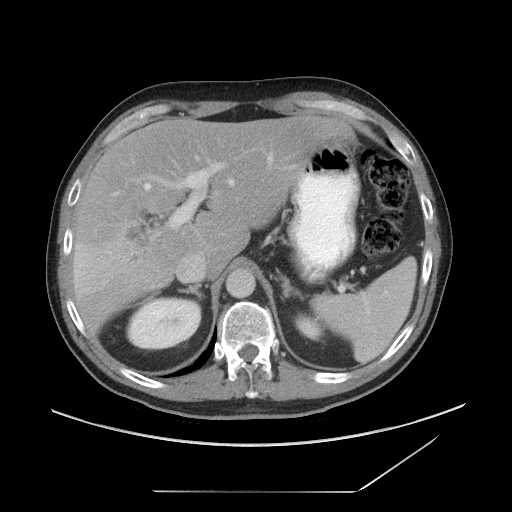 CT slice. 512x512 px. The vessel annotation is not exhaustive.
{
  "liver_tumor": [
    "[130, 254, 144, 268]"
  ],
  "hepatic_vessel": [
    "[229, 180, 231, 181]",
    "[212, 165, 220, 171]",
    "[180, 198, 196, 219]",
    "[159, 180, 162, 181]",
    "[188, 172, 208, 186]",
    "[163, 182, 180, 187]"
  ]
}